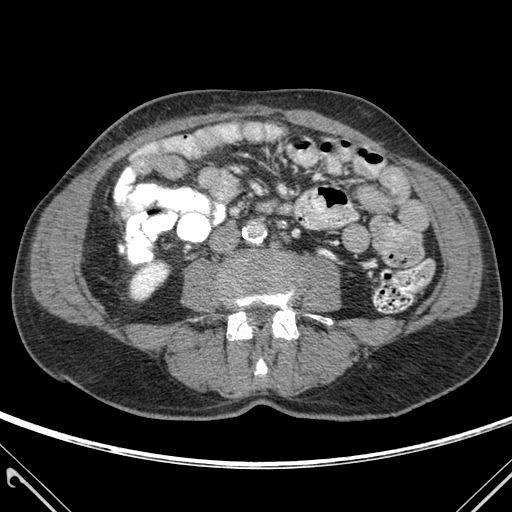

CT image
Segmented structures:
- bone: [x1=255, y1=359, x2=266, y2=374], [x1=223, y1=260, x2=297, y2=340]
- kidney: [x1=131, y1=261, x2=166, y2=298]